Slice index 167. Field of view 480x480 mm. CT scan slice. Chest. 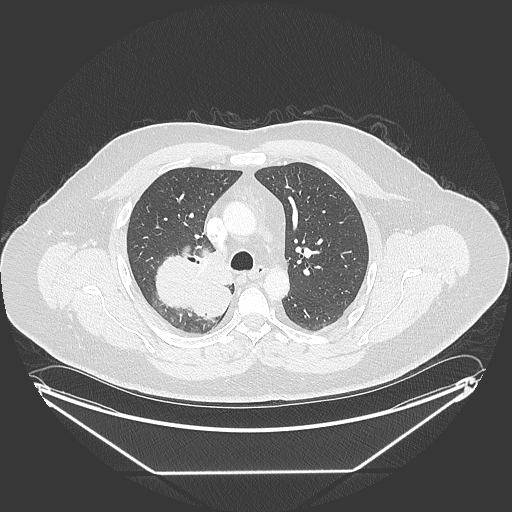

Lung tumor at 156:245:232:319.